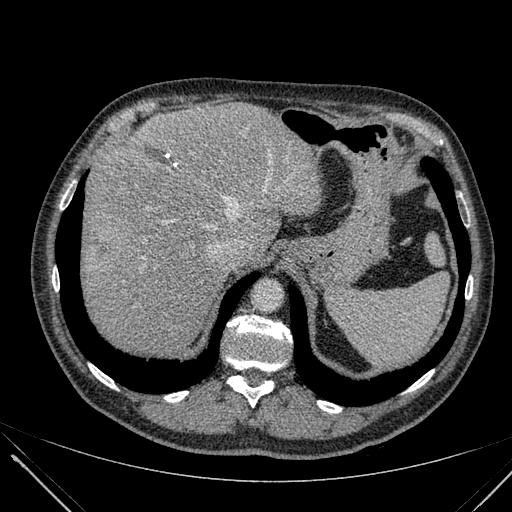 CT image | 512x512 px

Annotated regions:
• liver lesion: x1=99 y1=242 x2=109 y2=253, x1=143 y1=145 x2=174 y2=164
• liver: x1=81 y1=103 x2=321 y2=355